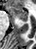
Hippocampus; Magnetic resonance
anterior hippocampus: rect(10, 5, 27, 21)